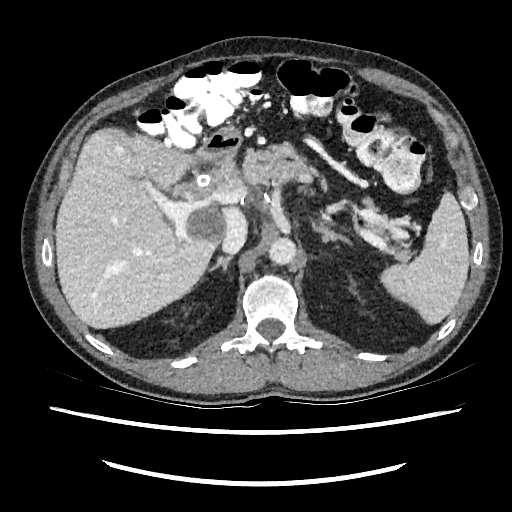

Abdomen; CT image
Focal liver lesion: bounding box [188, 209, 221, 241], [175, 161, 233, 200].
Liver: bounding box [221, 171, 234, 186], [56, 130, 218, 327].